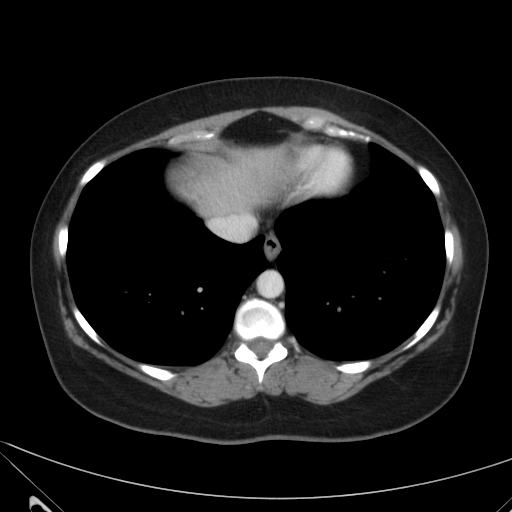

Abdomen, Computed tomography

Segmented structures:
* liver: (289, 182, 303, 197), (182, 149, 293, 227)